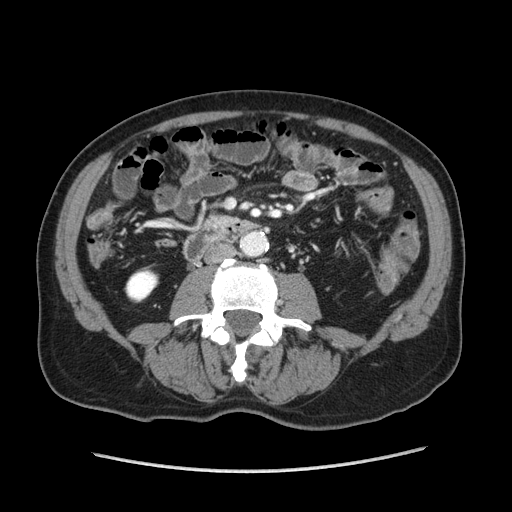
512x512 | CT

pancreas: [x1=209, y1=216, x2=235, y2=226]